CT slice. 512x512 px. Slice index 364.

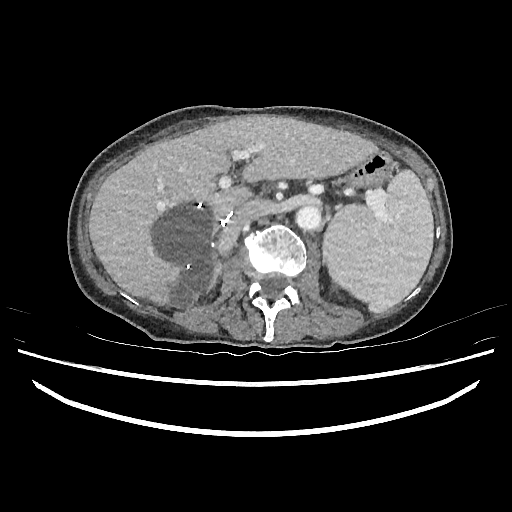
{"liver": ["89 117 373 306", "207 258 218 288"], "focal_liver_lesion": ["154 205 220 305"]}